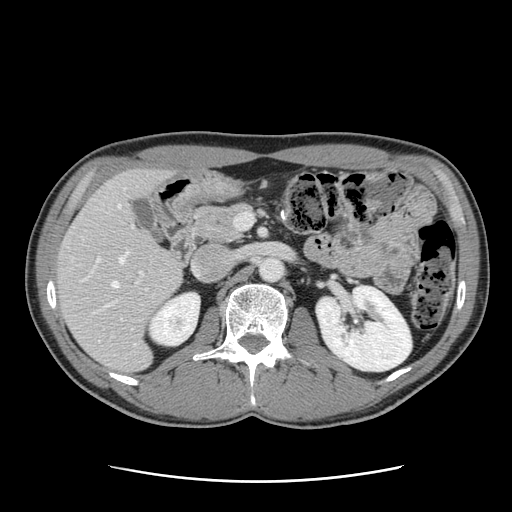

CT slice, Abdomen

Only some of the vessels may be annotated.
{
  "hepatic_vessel": [
    "<bbox>135, 281, 137, 283</bbox>",
    "<bbox>97, 257, 99, 262</bbox>",
    "<bbox>112, 282, 117, 287</bbox>",
    "<bbox>117, 205, 119, 207</bbox>",
    "<bbox>92, 312, 94, 313</bbox>",
    "<bbox>139, 271, 142, 274</bbox>",
    "<bbox>119, 249, 127, 262</bbox>",
    "<bbox>82, 276, 88, 280</bbox>",
    "<bbox>102, 302, 113, 308</bbox>",
    "<bbox>131, 226, 132, 227</bbox>"
  ]
}